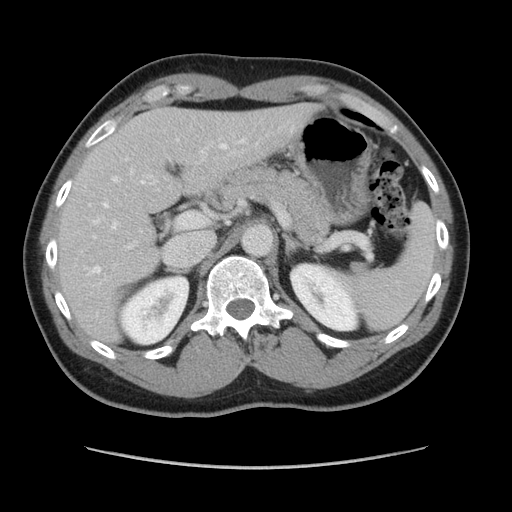 512x512, CT slice
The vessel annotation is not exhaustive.
[15/20] hepatic vessel: rect(93, 218, 105, 224); rect(201, 148, 207, 160); rect(220, 142, 226, 148); rect(239, 138, 245, 142); rect(103, 203, 108, 206); rect(177, 213, 199, 227); rect(84, 267, 100, 273); rect(196, 161, 200, 163); rect(142, 175, 157, 184); rect(93, 235, 96, 238); rect(130, 168, 133, 173); rect(112, 176, 119, 181); rect(219, 137, 221, 140); rect(126, 242, 136, 249); rect(112, 221, 118, 228)